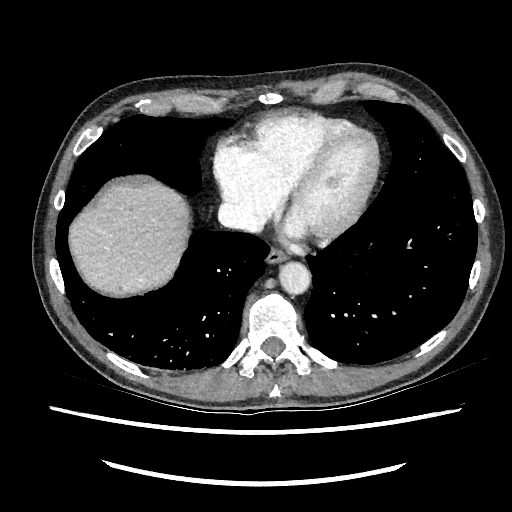
CT image | 512x512 px
* liver: rect(70, 183, 187, 291)